FLAIR magnetic resonance.
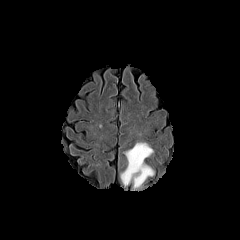
T1-weighted magnetic resonance.
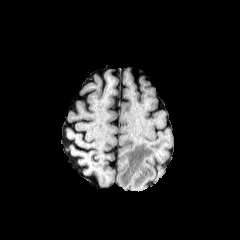
Post-contrast T1-weighted magnetic resonance.
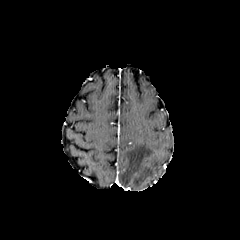
T2-weighted magnetic resonance.
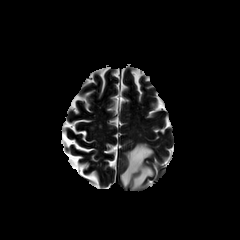
Head.
edema:
  - (left=120, top=143, right=154, bottom=190)